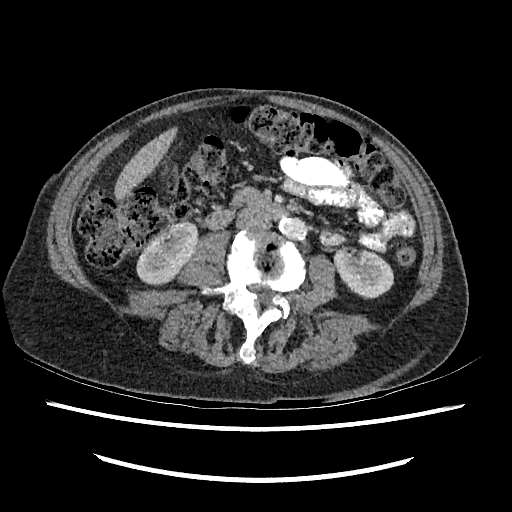 CT.
Segmented structures:
• kidney: (left=137, top=224, right=198, bottom=283), (left=334, top=252, right=392, bottom=297)
• liver: (left=115, top=128, right=175, bottom=198)